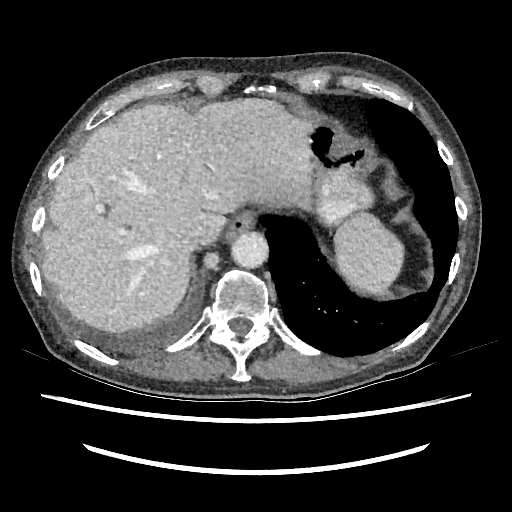 CT image

The liver is at box(42, 97, 313, 331).